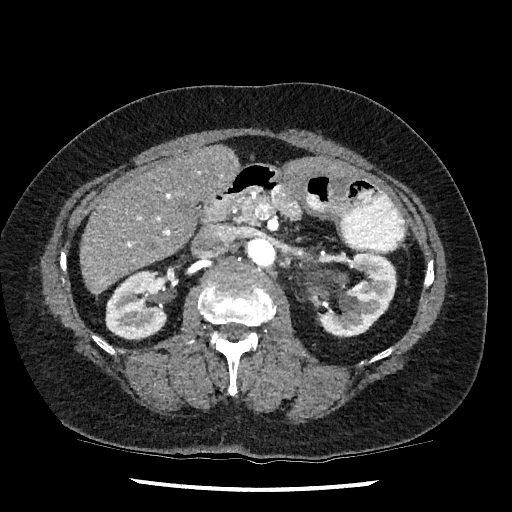 CT scan slice. 512x512 px. Liver.

2 kidney regions are located at 320:253:395:336, 106:268:176:338. 2 liver regions are bounded by 80:146:238:294, 289:159:358:179.